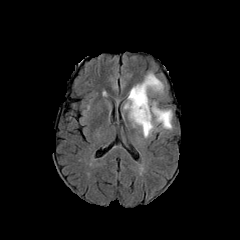
FLAIR MR image.
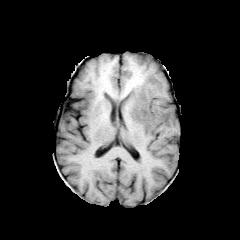
T1-weighted MR of the same slice.
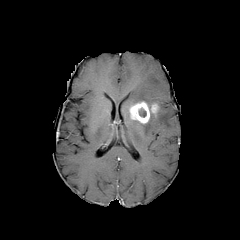
Post-contrast T1-weighted MRI.
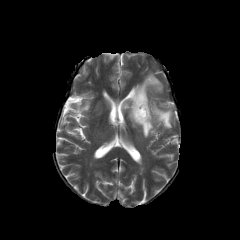
T2-weighted magnetic resonance.
Head | 240x240
• non-enhancing tumor core: region(138, 108, 146, 116)
• edema: region(125, 73, 162, 105); region(132, 107, 172, 137)
• enhancing tumor: region(124, 102, 159, 124)